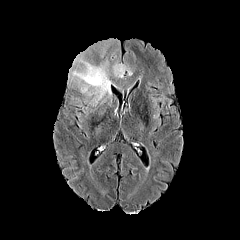
FLAIR MRI.
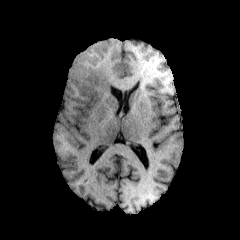
T1-weighted MR.
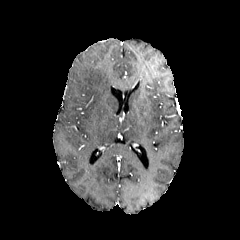
Post-contrast T1-weighted MRI.
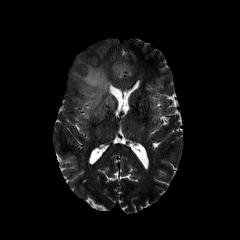
T2-weighted magnetic resonance of the same slice.
Image size 240x240; Brain
Edema: {"x1": 69, "y1": 56, "x2": 132, "y2": 107}.